CT slice; Slice index 76
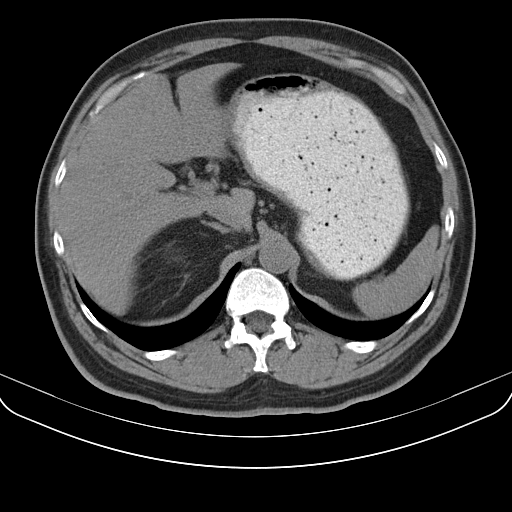
<segmentation>
  <spleen>region(355, 233, 437, 317)</spleen>
</segmentation>